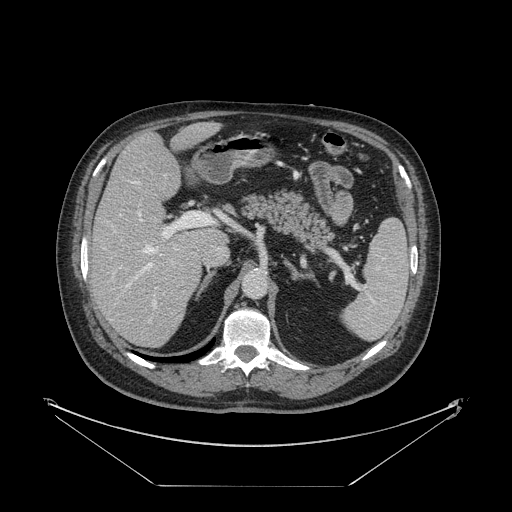

CT slice | Abdomen | 512x512 px
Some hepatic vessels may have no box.
<segmentation>
  <hepatic_vessel>rect(153, 299, 155, 305); rect(138, 204, 140, 214); rect(139, 218, 141, 220); rect(155, 287, 156, 288)</hepatic_vessel>
</segmentation>